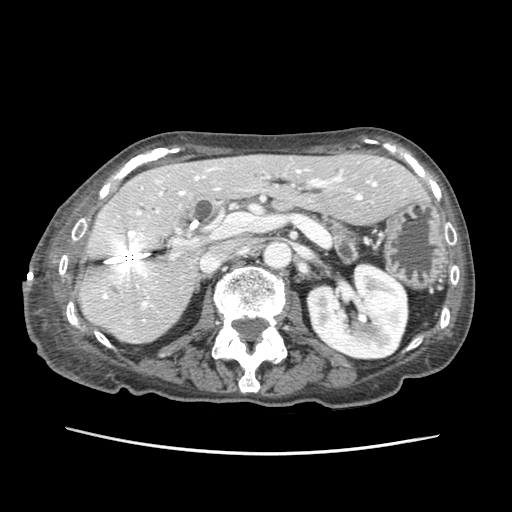 512x512; Computed tomography

Pancreas: rect(317, 217, 356, 262).